MR. Slice 16/27.

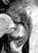 <segmentation>
  <anterior_hippocampus>region(9, 13, 20, 21)</anterior_hippocampus>
  <posterior_hippocampus>region(14, 32, 27, 47)</posterior_hippocampus>
</segmentation>